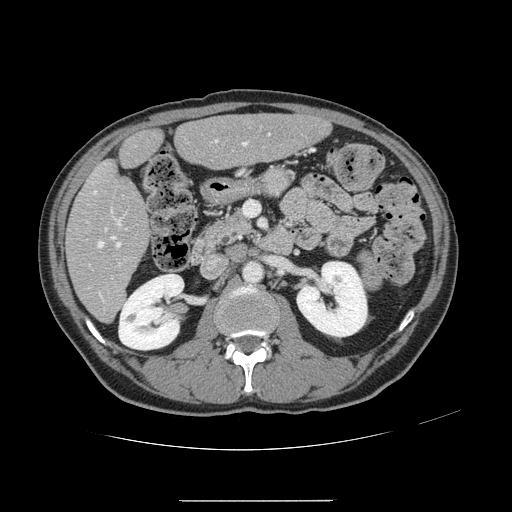 Computed tomography | 512x512 px
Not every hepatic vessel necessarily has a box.
hepatic_vessel:
  - bbox=[112, 237, 114, 238]
  - bbox=[98, 242, 103, 246]
  - bbox=[105, 228, 106, 230]
  - bbox=[92, 180, 93, 182]
  - bbox=[111, 208, 112, 212]
  - bbox=[99, 293, 104, 302]
  - bbox=[115, 218, 121, 224]
  - bbox=[243, 142, 247, 145]
  - bbox=[216, 140, 217, 141]
  - bbox=[116, 242, 120, 247]
  - bbox=[93, 191, 96, 193]